Magnetic resonance, Slice 7/42, Medial temporal lobe, Field of view 33x44 mm 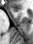 The anterior hippocampus is at 13 9 19 11.